Slice index 111.
FLAIR magnetic resonance.
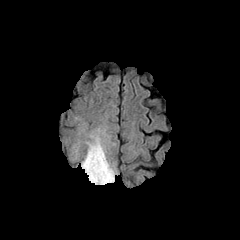
T1-weighted MRI.
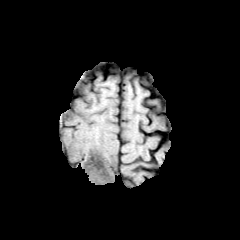
Post-contrast T1-weighted MR.
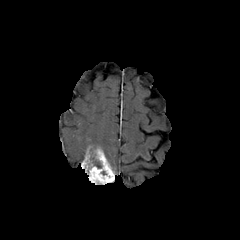
T2-weighted MR image.
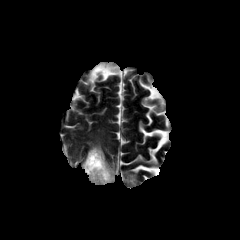
The edema lies within x1=71 y1=125 x2=118 y2=175. The non-enhancing tumor core lies within x1=90 y1=154 x2=101 y2=168. The enhancing tumor lies within x1=81 y1=146 x2=115 y2=184.